CT slice
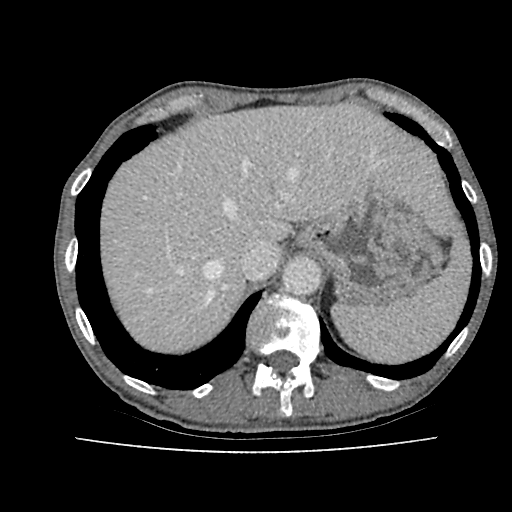

Segmented structures:
• liver: 99 105 451 351